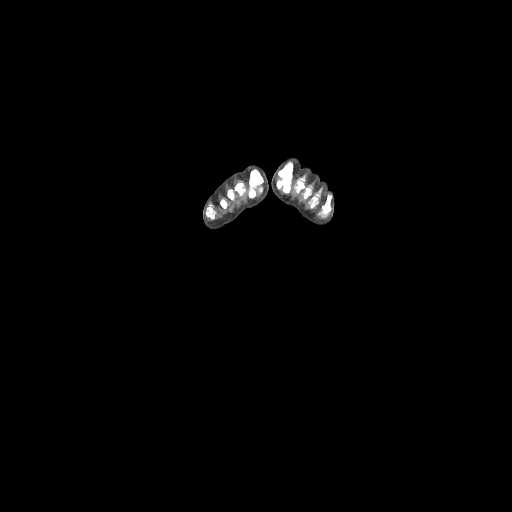

CT image. 512x512 px. bone: (left=220, top=181, right=245, bottom=208), (left=277, top=162, right=292, bottom=192), (left=248, top=169, right=263, bottom=197), (left=206, top=204, right=215, bottom=218), (left=295, top=176, right=320, bottom=207), (left=320, top=195, right=331, bottom=217)